Liver. Image size 512x512. CT scan slice.

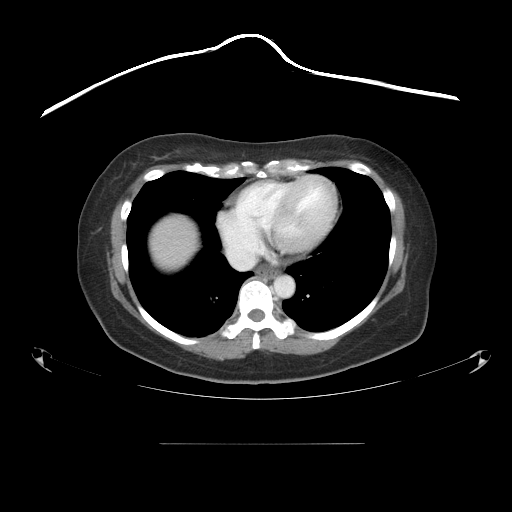

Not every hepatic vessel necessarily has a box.
Annotated regions:
- hepatic vessel: [227,249,258,269]